512x512 px | CT scan slice

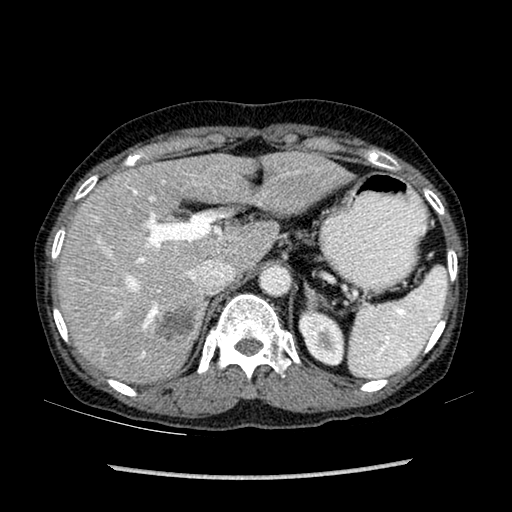 Liver lesion: [154,305,197,341].
Kidney: [300,314,342,363].
Liver: [58,152,351,382].